Image size 512x512; Liver; CT slice

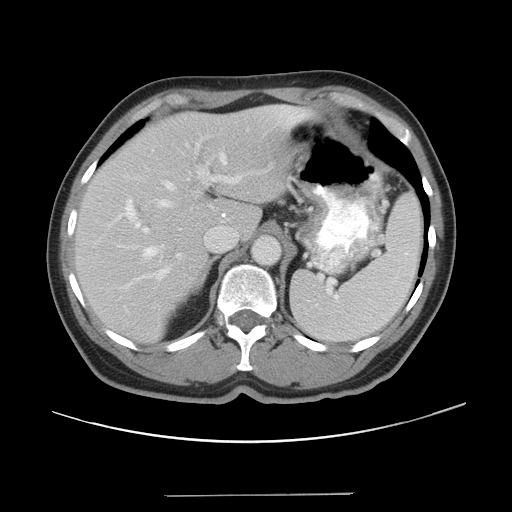 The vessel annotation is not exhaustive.
The most prominent 15 hepatic vessel regions (of 18) are located at (x1=159, y1=199, x2=172, y2=206), (x1=161, y1=245, x2=163, y2=247), (x1=117, y1=198, x2=135, y2=219), (x1=166, y1=182, x2=174, y2=190), (x1=177, y1=253, x2=180, y2=257), (x1=135, y1=222, x2=140, y2=227), (x1=211, y1=176, x2=219, y2=181), (x1=136, y1=268, x2=169, y2=280), (x1=207, y1=162, x2=208, y2=164), (x1=196, y1=144, x2=199, y2=147), (x1=144, y1=246, x2=156, y2=257), (x1=197, y1=171, x2=201, y2=174), (x1=144, y1=228, x2=148, y2=232), (x1=205, y1=182, x2=207, y2=184), (x1=220, y1=152, x2=226, y2=164).